Medial temporal lobe | MR image 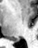

Posterior hippocampus: box(13, 39, 19, 41).